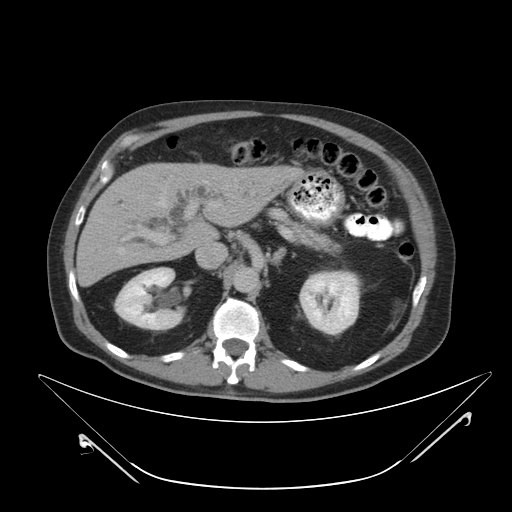

CT; Image size 512x512
pancreas: [286, 220, 332, 250]